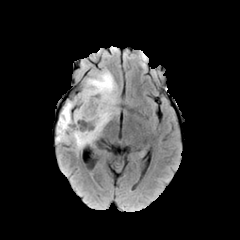
FLAIR MR.
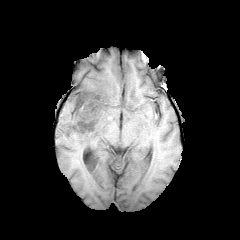
T1-weighted MR image.
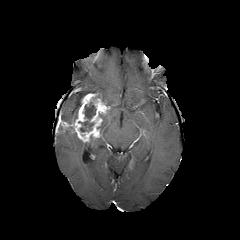
Same slice, post-contrast T1-weighted MRI.
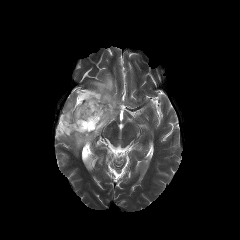
T2-weighted magnetic resonance.
Image size 240x240.
Segmented structures:
- non-enhancing tumor core: region(72, 90, 97, 121); region(85, 105, 95, 119); region(78, 121, 93, 131)
- edema: region(60, 96, 77, 123); region(55, 133, 95, 149); region(83, 71, 117, 133)
- enhancing tumor: region(56, 92, 110, 142)